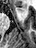 Magnetic resonance; Medial temporal lobe
anterior hippocampus: 17 8 21 10